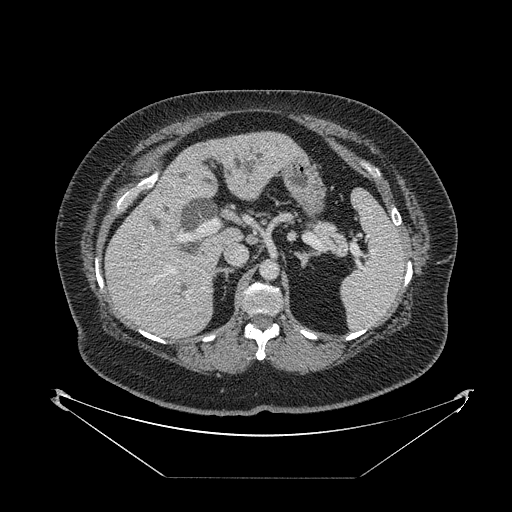 Abdomen, CT slice

pancreas: 308 219 349 256